CT image

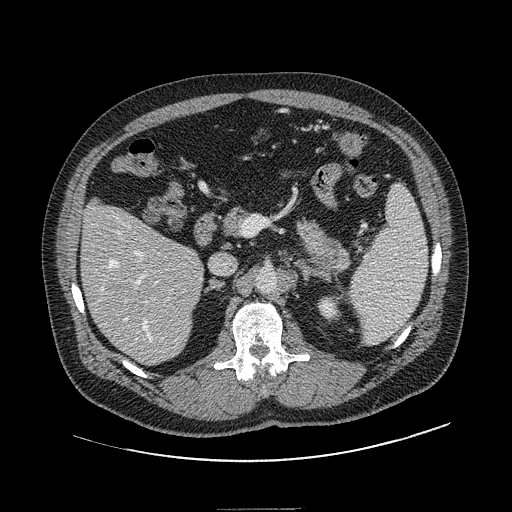 Pancreas at [x1=223, y1=209, x2=248, y2=236], [x1=298, y1=222, x2=350, y2=272].
Pancreatic tumor at [x1=316, y1=241, x2=341, y2=270].